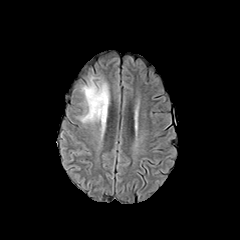
FLAIR MR image.
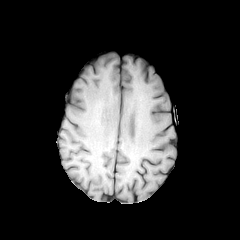
T1-weighted MR.
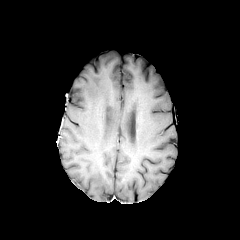
Post-contrast T1-weighted MRI.
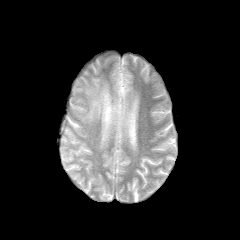
T2-weighted MR image.
Head. 240x240.
Edema — region(79, 76, 110, 135).